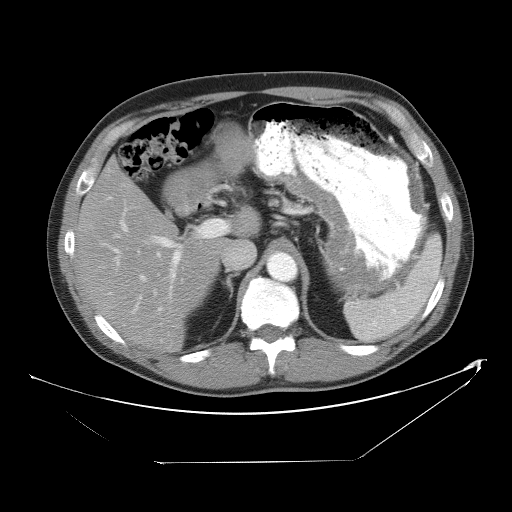

CT scan slice. Abdomen. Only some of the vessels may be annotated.
15 hepatic vessel regions are bounded by 136:304:138:307, 153:236:158:241, 161:237:164:237, 114:234:119:237, 120:205:127:231, 114:254:119:264, 157:252:160:256, 166:243:182:253, 175:269:175:272, 158:307:161:311, 170:259:174:282, 132:309:134:313, 102:243:115:249, 153:289:156:294, 140:275:145:280.